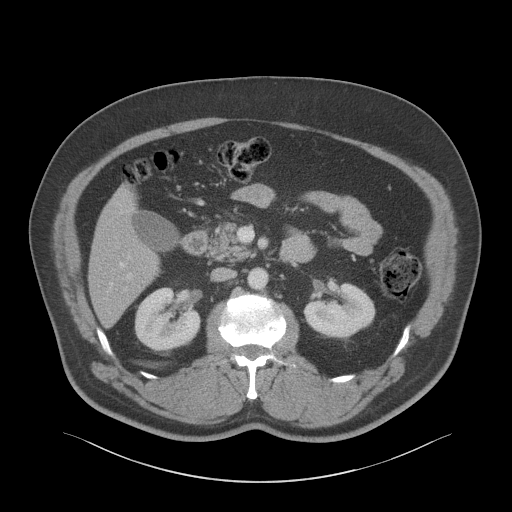
Liver | CT image | 512x512

2 kidney regions appear at bbox(136, 288, 199, 349); bbox(305, 281, 374, 336). The liver is located at bbox(88, 197, 156, 321).